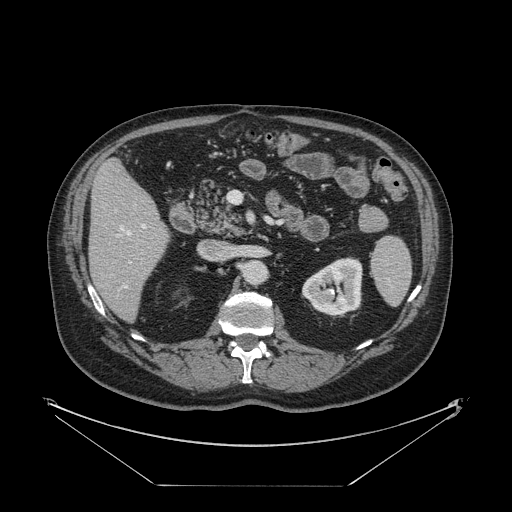 Liver; 512x512 px; CT slice
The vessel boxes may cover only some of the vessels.
Annotated regions:
* hepatic vessel: 141,224,144,227; 114,208,115,210